Slice 13/42; MR image; 41x47 px

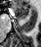

Anterior hippocampus: bounding box region(12, 4, 28, 19).